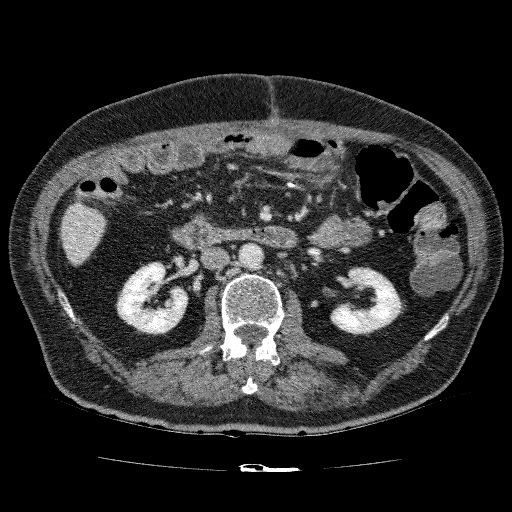

Computed tomography; Abdomen; Image size 512x512
The liver appears at 61 202 108 267. 2 kidney regions are located at 331 268 400 333, 117 262 187 333.